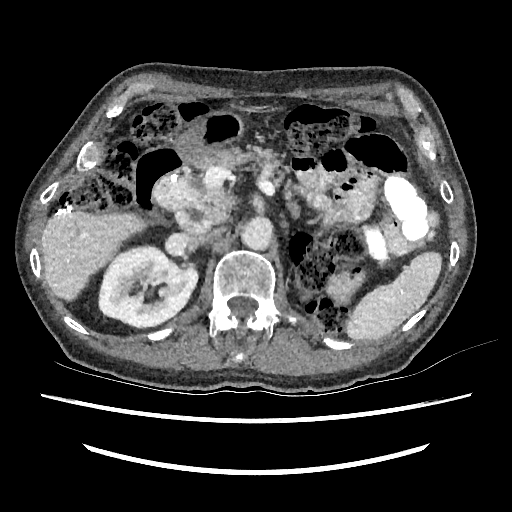 CT scan slice
Annotated regions:
• kidney: x1=99, y1=247, x2=197, y2=327
• liver: x1=41, y1=212, x2=140, y2=299